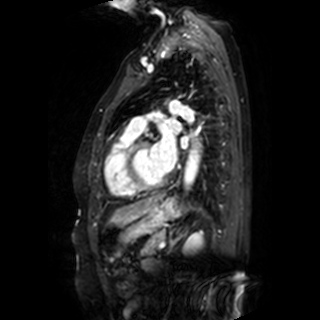

Image size 320x320 | MR
Segmented structures:
• left atrium: bbox(154, 131, 176, 170); bbox(180, 136, 186, 148); bbox(172, 121, 181, 129)